CT slice | 512x512 px
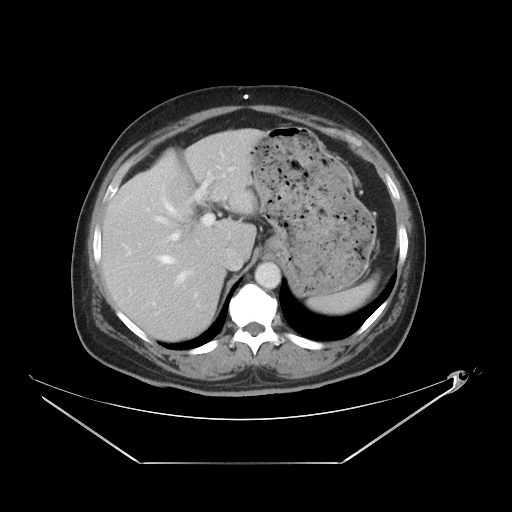 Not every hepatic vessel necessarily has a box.
Findings:
• hepatic vessel: region(180, 274, 183, 279); region(171, 232, 178, 238); region(163, 257, 170, 261); region(200, 171, 213, 190); region(221, 173, 225, 176); region(155, 217, 166, 222)
• liver tumor: region(165, 175, 189, 207)